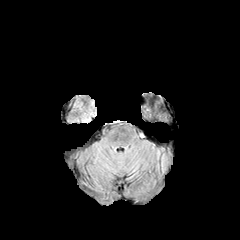
FLAIR magnetic resonance.
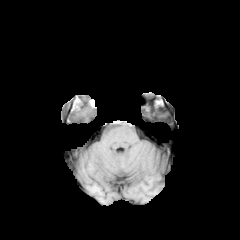
Same slice, T1-weighted MR.
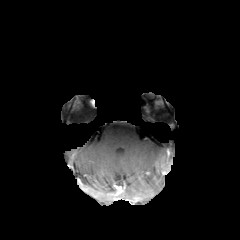
Post-contrast T1-weighted MR image.
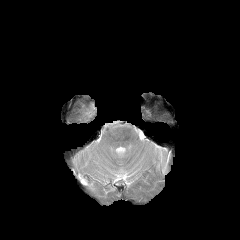
T2-weighted MR image of the same slice.
Brain.
<segmentation>
  <edema><box>161,154,165,170</box></edema>
</segmentation>